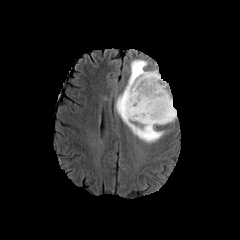
FLAIR MRI.
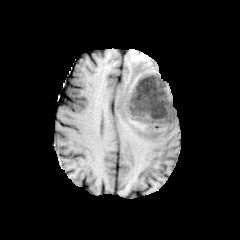
T1-weighted magnetic resonance.
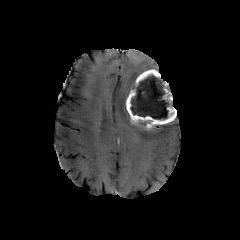
Post-contrast T1-weighted MR image.
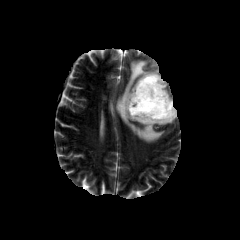
T2-weighted MR image.
Brain
The edema is bounded by [x1=114, y1=59, x2=175, y2=143]. The non-enhancing tumor core is bounded by [x1=130, y1=75, x2=169, y2=119]. 2 enhancing tumor regions are bounded by [x1=136, y1=69, x2=160, y2=86], [x1=126, y1=82, x2=176, y2=130].